Medial temporal lobe. Field of view 33 mm wide, 1.00 mm slice spacing. MR image.

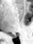
The posterior hippocampus is bounded by bbox(11, 35, 16, 37).